CT, Slice 568 of 588, Image width 351 mm
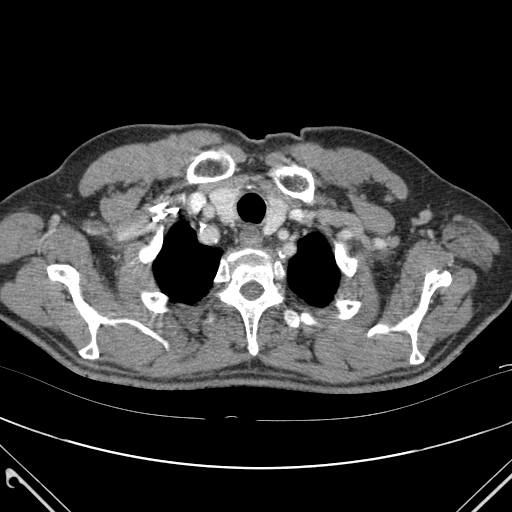
bone:
  - rect(286, 314, 299, 326)
  - rect(336, 300, 360, 318)
  - rect(214, 249, 283, 354)
  - rect(301, 313, 315, 323)
  - rect(150, 203, 178, 227)
  - rect(335, 244, 356, 275)
  - rect(187, 151, 233, 183)
  - rect(277, 166, 313, 201)
  - rect(139, 226, 162, 262)
  - rect(395, 270, 451, 363)
  - rect(47, 265, 117, 358)
  - rect(124, 319, 159, 340)
  - rect(142, 292, 166, 312)
  - rect(368, 324, 387, 336)
lung:
  - rect(287, 233, 339, 306)
  - rect(153, 221, 221, 303)